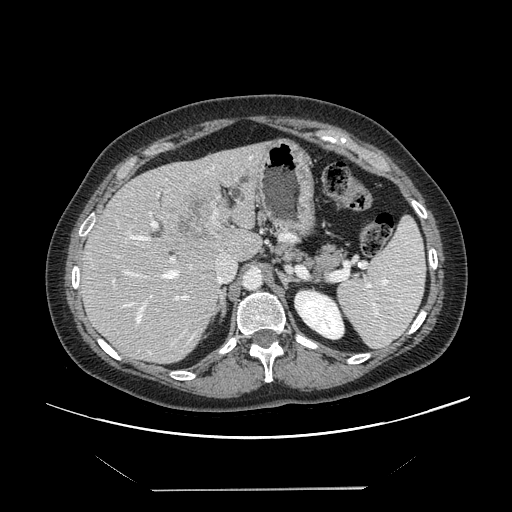 Image size 512x512 | CT scan slice | Liver

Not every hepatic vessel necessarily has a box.
Liver tumor = x1=170, y1=190, x2=218, y2=247.
Hepatic vessel = x1=116, y1=256, x2=119, y2=256; x1=149, y1=212, x2=151, y2=216; x1=122, y1=295, x2=152, y2=323; x1=174, y1=295, x2=188, y2=300; x1=125, y1=229, x2=149, y2=240; x1=160, y1=269, x2=179, y2=279; x1=169, y1=257, x2=174, y2=263; x1=123, y1=270, x2=146, y2=277; x1=215, y1=246, x2=235, y2=283; x1=150, y1=219, x2=157, y2=227; x1=112, y1=280, x2=114, y2=285.